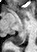

MRI slice
The posterior hippocampus is at (8,37,26,45).